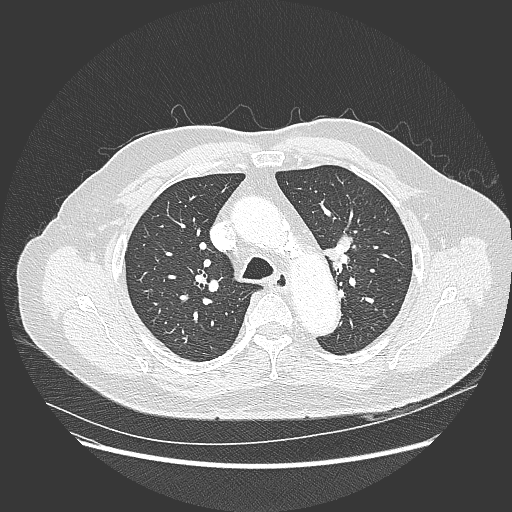
512x512 px, CT scan slice, Thorax
Lung tumor: bounding box {"x1": 323, "y1": 234, "x2": 356, "y2": 274}.